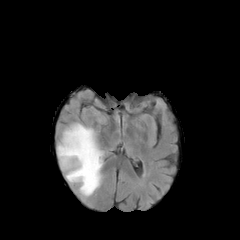
FLAIR MR image.
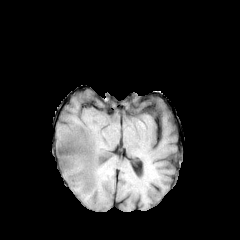
Same slice, T1-weighted MRI.
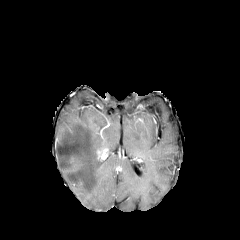
Post-contrast T1-weighted MR image.
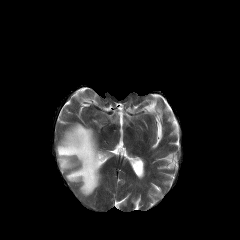
Same slice, T2-weighted MRI.
Brain, Image size 240x240
Annotated regions:
* edema: bbox=[57, 123, 102, 196]